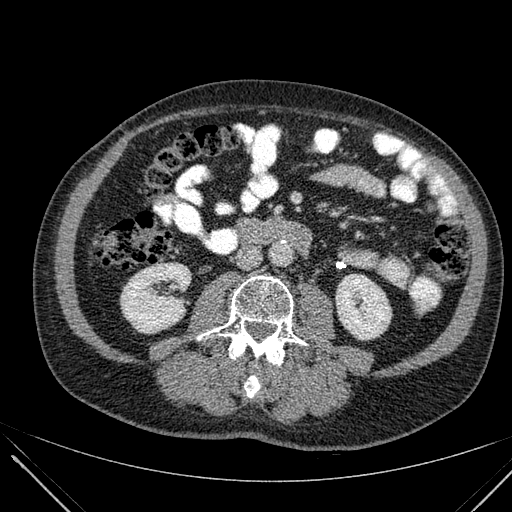 CT slice | Abdomen
2 kidney regions are bounded by bbox=[121, 263, 190, 332]; bbox=[336, 274, 391, 339].